Head | 240x240 | Slice 66 of 155
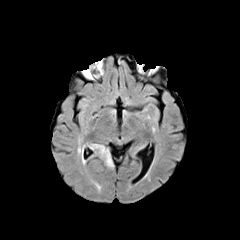
FLAIR MR.
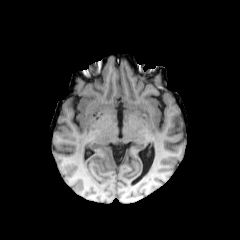
T1-weighted MR.
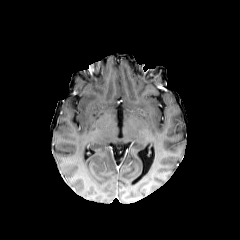
Post-contrast T1-weighted MR image.
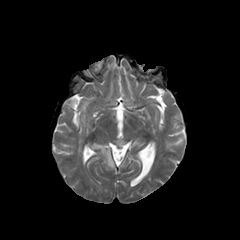
T2-weighted magnetic resonance.
2 edema regions appear at (78,145,85,164), (89,144,114,168).